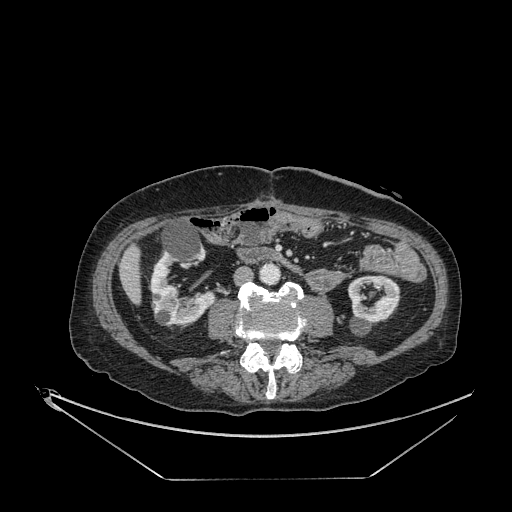 Liver | CT scan slice

The liver is located at 119,244,140,304. 3 kidney regions appear at 348,276,399,323; 196,248,204,260; 151,252,214,324.